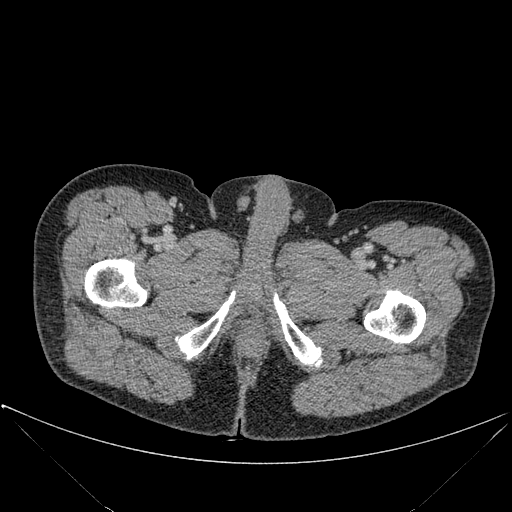
CT scan slice
bone: <bbox>85, 259, 146, 307</bbox>, <bbox>274, 293, 321, 366</bbox>, <bbox>176, 291, 235, 359</bbox>, <bbox>364, 290, 425, 343</bbox>